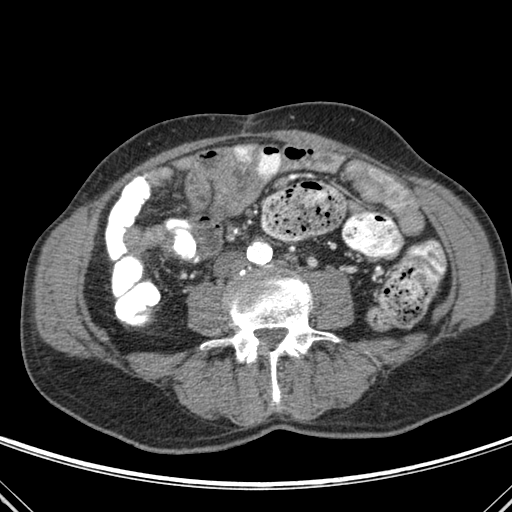
CT slice; Image size 512x512
bone: 201:272:339:404